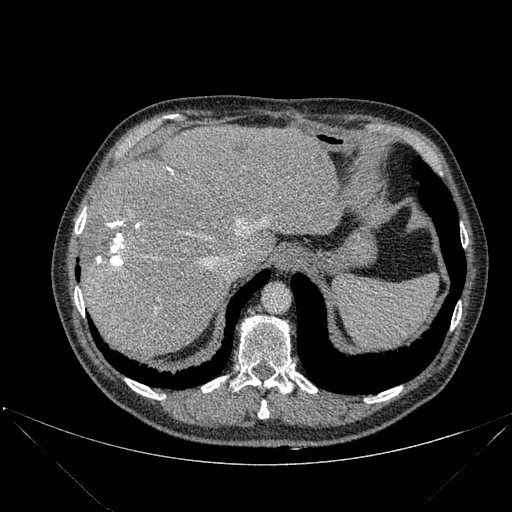

Image size 512x512. Computed tomography.
bone: (left=258, top=400, right=268, bottom=418), (left=451, top=307, right=461, bottom=329), (left=461, top=224, right=468, bottom=246), (left=364, top=386, right=402, bottom=403), (left=125, top=378, right=162, bottom=399), (left=75, top=208, right=86, bottom=233), (left=201, top=376, right=227, bottom=392), (left=74, top=287, right=84, bottom=316), (left=232, top=317, right=317, bottom=393) | lung: (left=291, top=157, right=465, bottom=393), (left=89, top=269, right=269, bottom=388) | liver: (left=80, top=125, right=341, bottom=353)